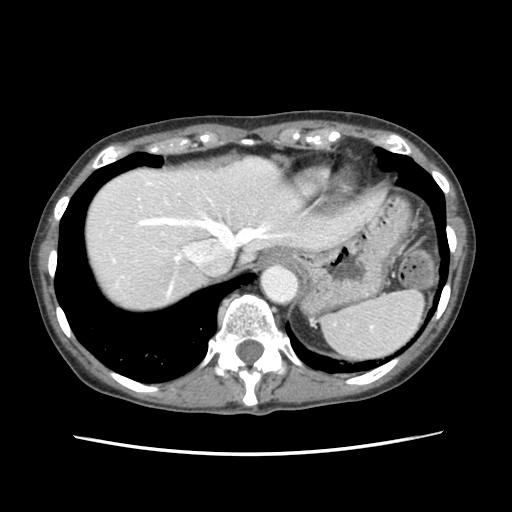

CT scan slice.
Spleen — box(320, 291, 424, 361).